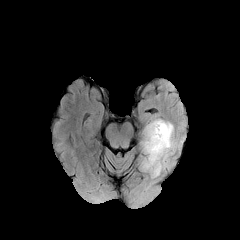
FLAIR magnetic resonance.
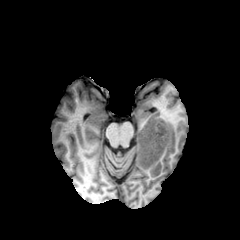
T1-weighted MRI.
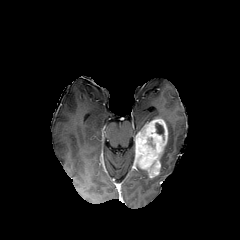
Post-contrast T1-weighted MR.
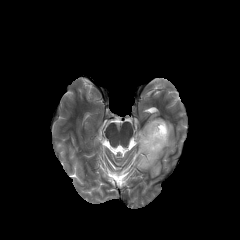
Same slice, T2-weighted magnetic resonance.
Brain
Annotated regions:
- enhancing tumor: <bbox>135, 119, 167, 178</bbox>
- non-enhancing tumor core: <bbox>155, 123, 163, 135</bbox>
- edema: <bbox>159, 120, 175, 163</bbox>